FLAIR magnetic resonance.
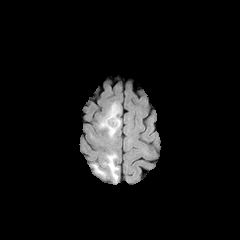
T1-weighted MRI.
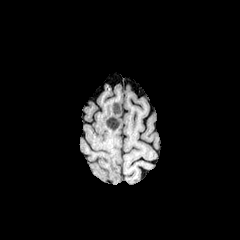
Post-contrast T1-weighted MR.
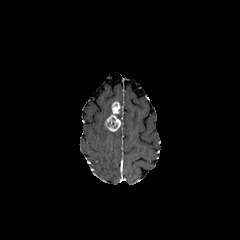
T2-weighted MRI.
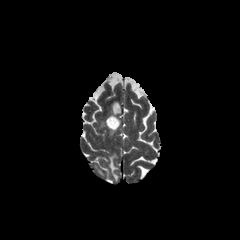
Findings:
* enhancing tumor: bbox=[105, 101, 121, 131]
* edema: bbox=[105, 153, 118, 180]; bbox=[98, 120, 105, 129]